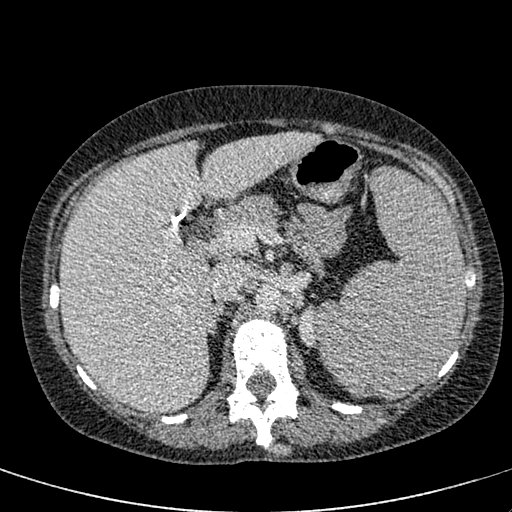

CT slice; Liver
Segmented structures:
• kidney: bbox(299, 307, 315, 346)
• liver: bbox(60, 133, 321, 412)